Image size 512x512 | CT slice | Slice 109/144

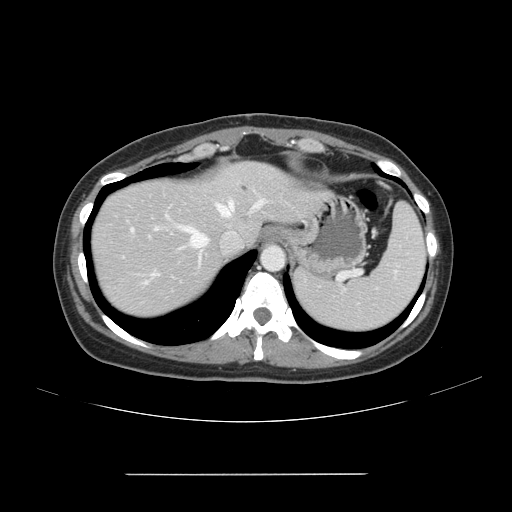 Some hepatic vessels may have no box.
• hepatic vessel: [x1=254, y1=200, x2=263, y2=208], [x1=151, y1=274, x2=158, y2=275], [x1=154, y1=227, x2=157, y2=230], [x1=165, y1=215, x2=167, y2=216], [x1=180, y1=226, x2=207, y2=246], [x1=217, y1=201, x2=233, y2=215], [x1=131, y1=228, x2=133, y2=231]